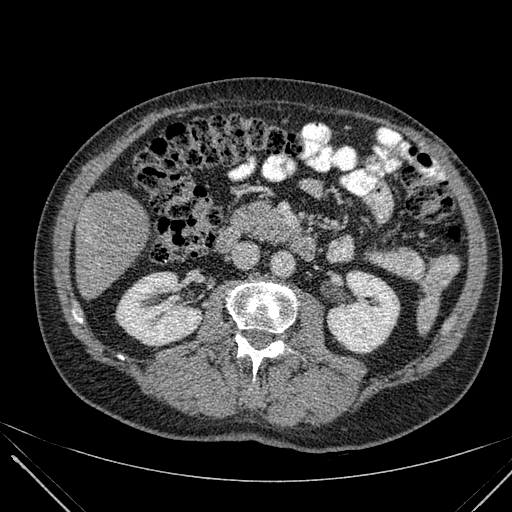

CT
{"liver": ["76:190:151:298"], "kidney": ["328:272:399:352", "116:272:201:344"]}